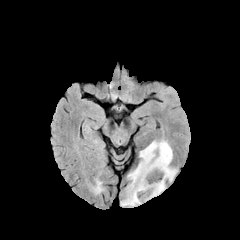
FLAIR MR.
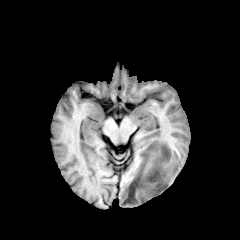
Same slice, T1-weighted MR.
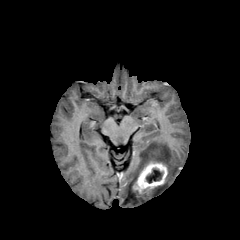
Post-contrast T1-weighted MR.
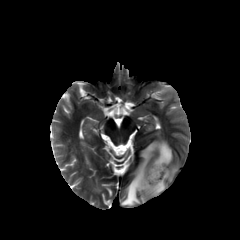
T2-weighted MR image.
non-enhancing_tumor_core:
  - [146,169,163,183]
edema:
  - [121,139,176,205]
enhancing_tumor:
  - [132,161,168,198]